CT; Slice index 149; Field of view 422x422 mm

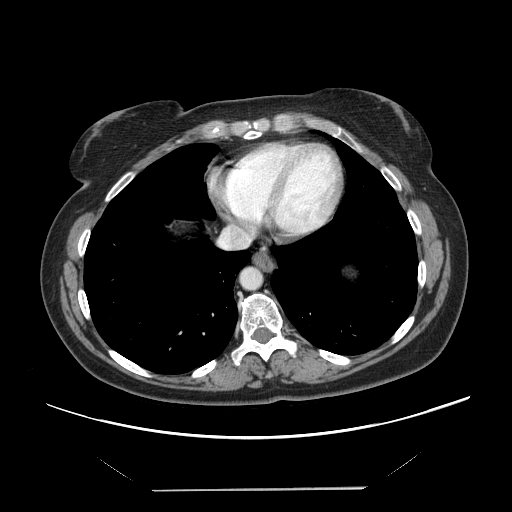

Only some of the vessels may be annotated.
Annotated regions:
- hepatic vessel: bbox(219, 226, 244, 248)